FLAIR MRI.
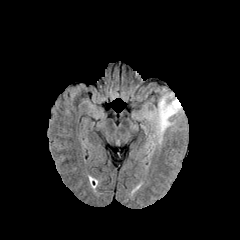
T1-weighted MR.
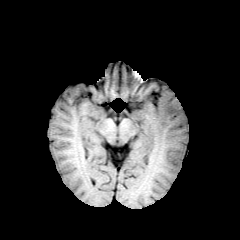
Post-contrast T1-weighted MR image.
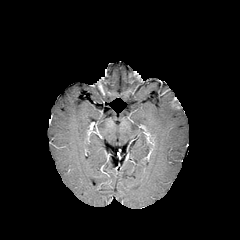
T2-weighted magnetic resonance.
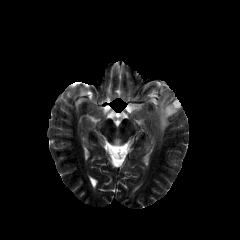
The edema lies within <bbox>133, 88, 183, 141</bbox>. The enhancing tumor appears at <bbox>170, 96, 182, 109</bbox>.